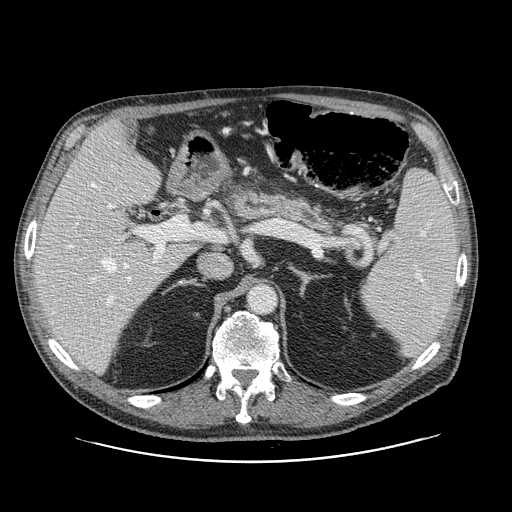
CT slice

pancreas: (x1=233, y1=193, x2=329, y2=231)